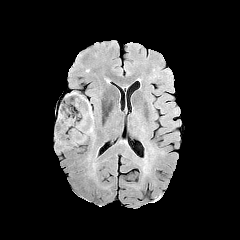
FLAIR MR image.
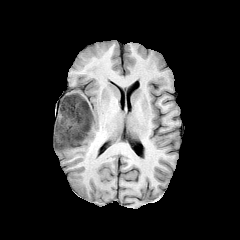
Same slice, T1-weighted MR image.
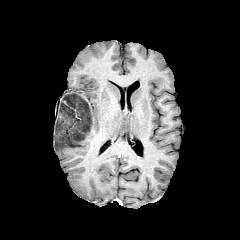
Post-contrast T1-weighted MR of the same slice.
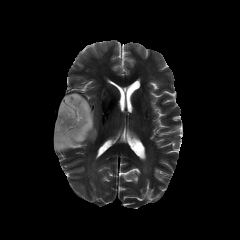
T2-weighted magnetic resonance.
240x240 px | Brain
The non-enhancing tumor core lies within bbox=[55, 94, 95, 149]. The edema appears at bbox=[58, 94, 72, 113].